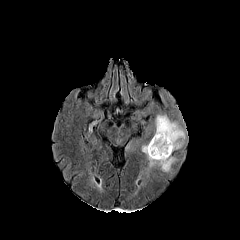
FLAIR MRI.
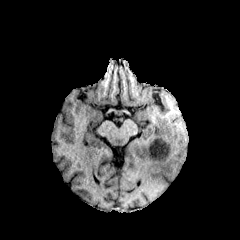
Same slice, T1-weighted MR.
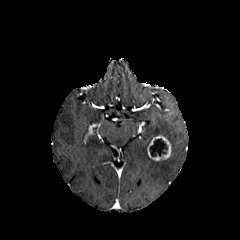
Post-contrast T1-weighted MR.
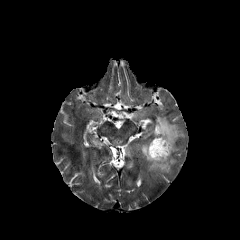
T2-weighted MR of the same slice.
Head
Enhancing tumor: box=[147, 134, 171, 161].
Non-enhancing tumor core: box=[149, 138, 167, 156].
Edema: box=[142, 144, 178, 172]; box=[153, 114, 184, 152].